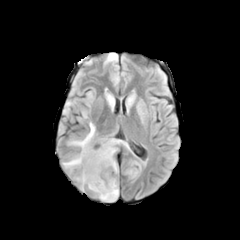
FLAIR MR image.
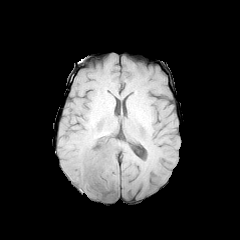
T1-weighted MR image of the same slice.
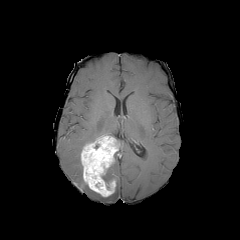
Post-contrast T1-weighted MR image of the same slice.
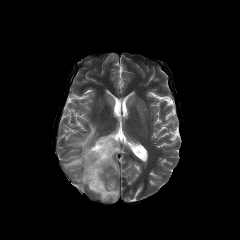
T2-weighted MRI of the same slice.
Brain, Image size 240x240
Segmented structures:
* non-enhancing tumor core: {"x1": 101, "y1": 156, "x2": 115, "y2": 183}
* enhancing tumor: {"x1": 81, "y1": 136, "x2": 117, "y2": 196}
* edema: {"x1": 94, "y1": 171, "x2": 118, "y2": 201}, {"x1": 111, "y1": 162, "x2": 118, "y2": 173}, {"x1": 64, "y1": 98, "x2": 76, "y2": 116}, {"x1": 68, "y1": 122, "x2": 96, "y2": 148}, {"x1": 63, "y1": 154, "x2": 81, "y2": 171}